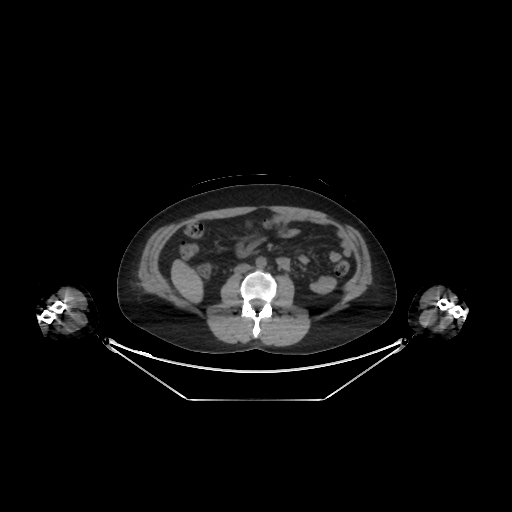 CT image
{
  "liver": [
    "(171,260,202,302)"
  ]
}